Computed tomography. Chest.
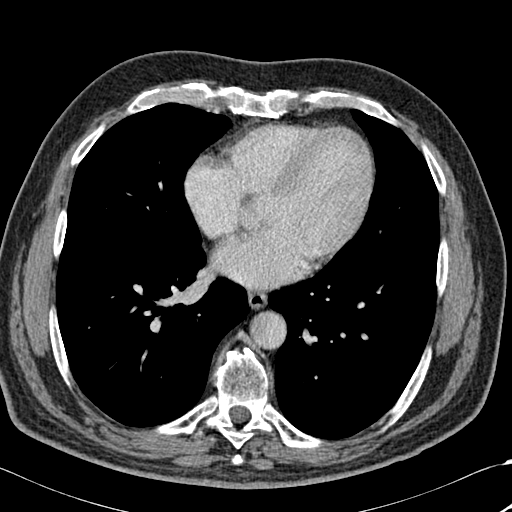
<segmentation>
  <lung>box(268, 110, 439, 438); box(56, 102, 248, 426)</lung>
  <bone>box(71, 119, 109, 164); box(128, 81, 396, 124); box(436, 234, 453, 294); box(50, 204, 67, 256); box(389, 341, 435, 424); box(416, 136, 447, 193); box(45, 311, 69, 384); box(145, 345, 331, 449)</bone>
</segmentation>